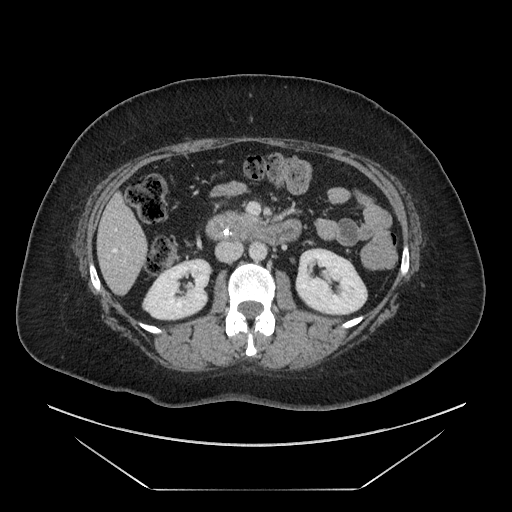
Computed tomography
Pancreas = <box>229,212,259,229</box>.
Pancreatic tumor = <box>230,220,240,233</box>.